Slice index 225. CT scan slice. Image width 340 mm. 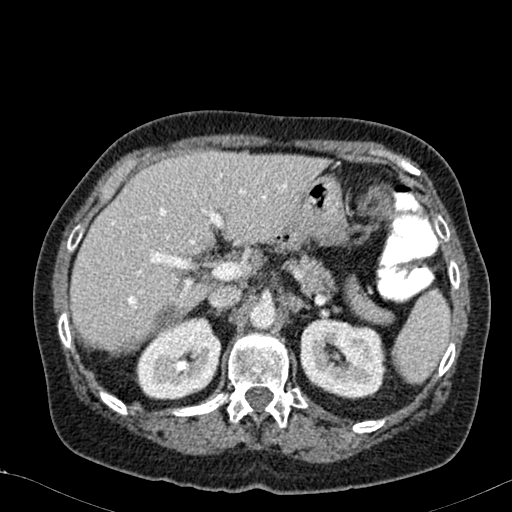
Liver — (x1=71, y1=154, x2=331, y2=351).
Liver lesion — (x1=152, y1=306, x2=179, y2=330).
Kidney — (x1=138, y1=318, x2=220, y2=398), (x1=301, y1=320, x2=384, y2=397).